Brain. 240x240.
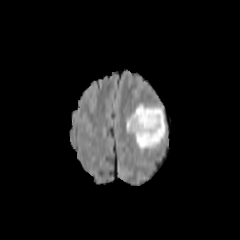
FLAIR magnetic resonance.
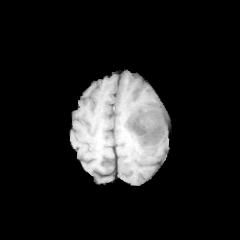
T1-weighted MRI.
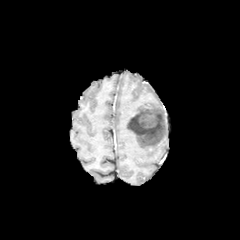
Post-contrast T1-weighted MR.
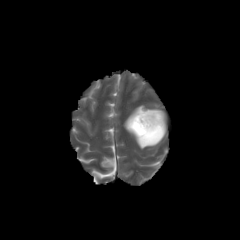
T2-weighted MR image of the same slice.
Non-enhancing tumor core = 128, 112, 159, 135.
Edema = 126, 105, 169, 148.